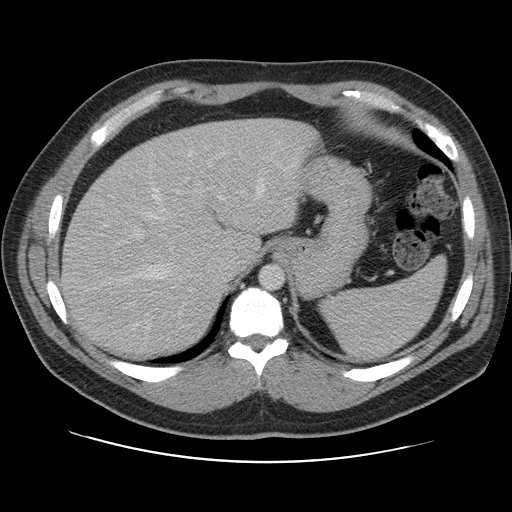
Liver, CT

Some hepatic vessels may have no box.
The largest 15 hepatic vessel regions (of 16) are located at box=[146, 313, 148, 315]; box=[188, 151, 191, 156]; box=[143, 265, 146, 266]; box=[189, 288, 191, 290]; box=[184, 177, 189, 182]; box=[236, 190, 244, 193]; box=[256, 185, 264, 195]; box=[196, 181, 201, 184]; box=[148, 265, 165, 278]; box=[131, 227, 143, 239]; box=[207, 161, 212, 166]; box=[187, 270, 190, 276]; box=[144, 320, 149, 329]; box=[176, 190, 182, 193]; box=[234, 221, 236, 223].